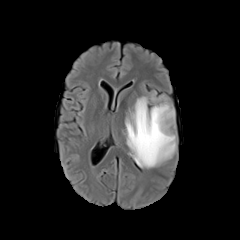
FLAIR MRI.
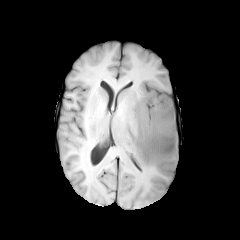
Same slice, T1-weighted MR image.
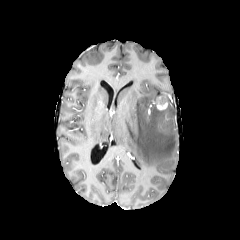
Post-contrast T1-weighted MR image.
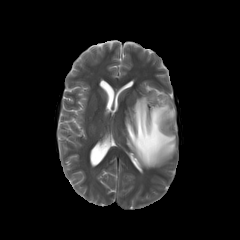
T2-weighted MRI of the same slice.
Non-enhancing tumor core: (153,93,171,110).
Enhancing tumor: (157,102,167,109).
Edema: (122,89,178,169).